Field of view 240 mm wide, 1.00 mm slice spacing.
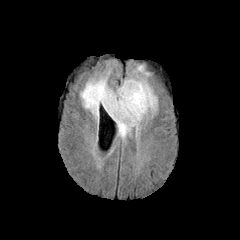
FLAIR magnetic resonance.
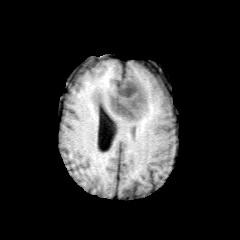
T1-weighted MR image.
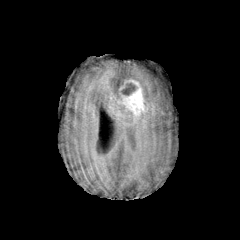
Post-contrast T1-weighted magnetic resonance.
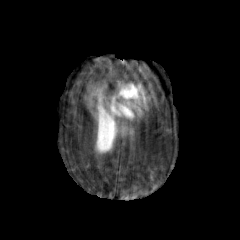
T2-weighted MRI.
Annotated regions:
• non-enhancing tumor core: [x1=121, y1=83, x2=136, y2=96]
• edema: [x1=80, y1=65, x2=157, y2=140]
• enhancing tumor: [x1=110, y1=80, x2=146, y2=119]